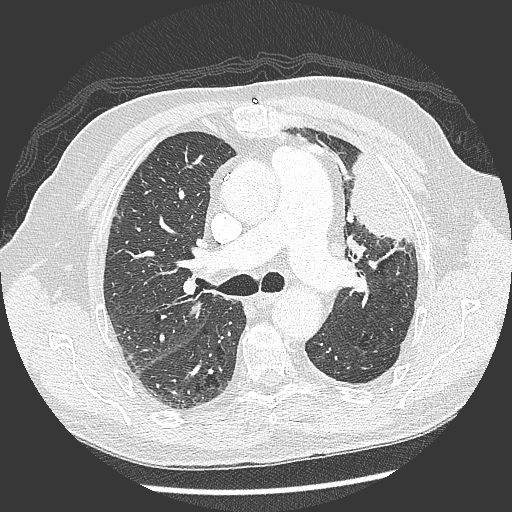

Chest; CT slice; 512x512
Lung tumor: region(349, 153, 413, 241).